CT image. Abdomen. Image size 512x512. 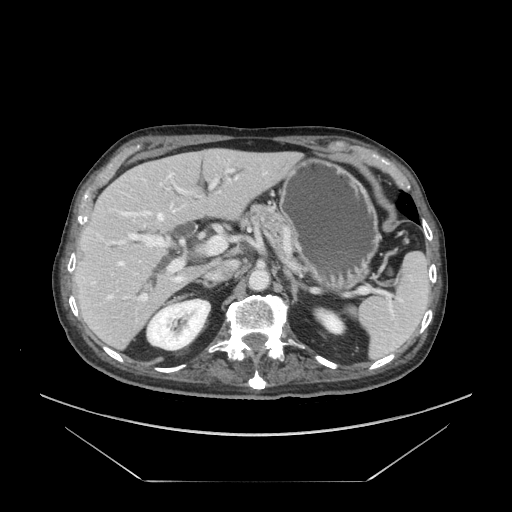

Pancreas: (x1=242, y1=204, x2=287, y2=246).